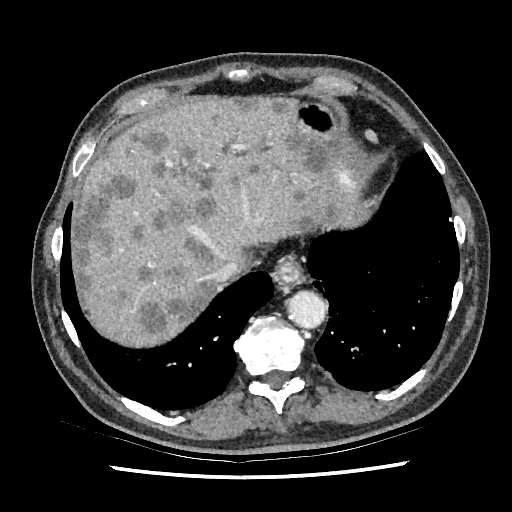

CT scan slice

partial: true
liver:
  - (x1=207, y1=281, x2=218, y2=304)
  - (x1=73, y1=254, x2=77, y2=283)
  - (x1=73, y1=98, x2=359, y2=346)
hepatic_lesion:
  # 15 of 18 shown
  - (x1=182, y1=234, x2=211, y2=259)
  - (x1=324, y1=202, x2=337, y2=219)
  - (x1=73, y1=173, x2=136, y2=302)
  - (x1=128, y1=129, x2=168, y2=154)
  - (x1=283, y1=126, x2=336, y2=173)
  - (x1=298, y1=215, x2=313, y2=228)
  - (x1=293, y1=189, x2=306, y2=202)
  - (x1=138, y1=281, x2=216, y2=332)
  - (x1=233, y1=98, x2=261, y2=112)
  - (x1=132, y1=225, x2=145, y2=241)
  - (x1=155, y1=194, x2=216, y2=231)
  - (x1=138, y1=265, x2=155, y2=281)
  - (x1=269, y1=100, x2=289, y2=114)
  - (x1=165, y1=265, x2=189, y2=283)
  - (x1=153, y1=146, x2=214, y2=190)